33x50 | Hippocampus | Slice index 5 | MRI 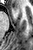

Annotated regions:
* anterior hippocampus: [x1=13, y1=7, x2=15, y2=9]